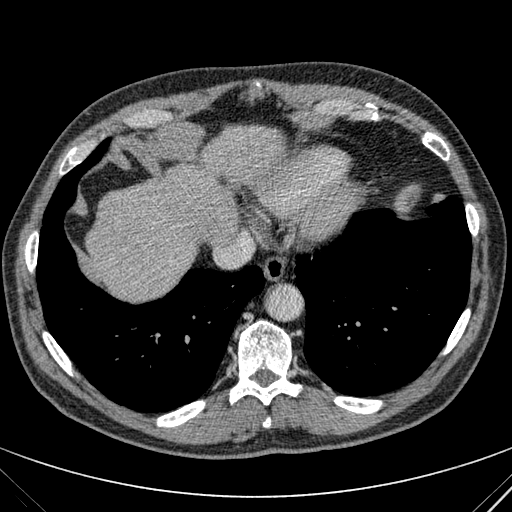 Image size 512x512; Computed tomography
liver: bbox(87, 126, 282, 299)